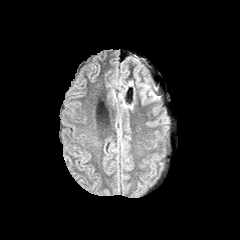
FLAIR MRI.
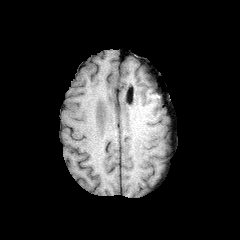
Same slice, T1-weighted MR.
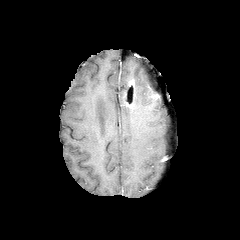
Same slice, post-contrast T1-weighted magnetic resonance.
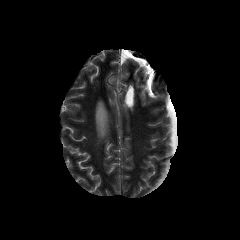
T2-weighted MR image.
edema:
  - l=139, t=78, r=151, b=99